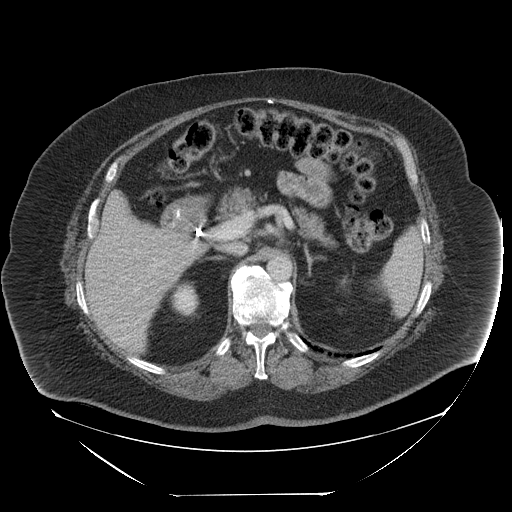
Abdomen | CT image

{"spleen": ["region(381, 229, 424, 315)"]}